512x512 px. Image width 320 mm. Abdomen. CT slice.
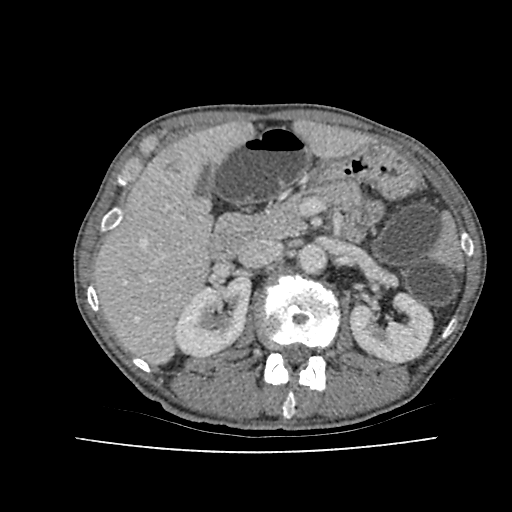
<segmentation>
  <kidney>(175, 277, 249, 356), (351, 294, 431, 361)</kidney>
  <focal_liver_lesion>(168, 161, 183, 175)</focal_liver_lesion>
  <liver>(298, 124, 364, 153), (97, 124, 252, 360)</liver>
</segmentation>